Slice 105 of 134 | Field of view 403x403 mm | Abdomen | CT
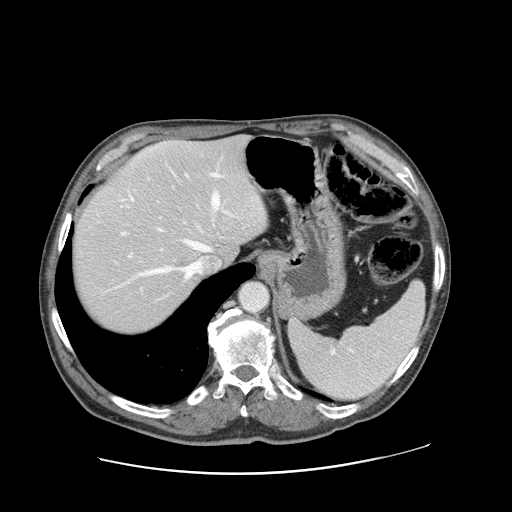 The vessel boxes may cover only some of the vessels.
11 hepatic vessel regions are located at (185, 262, 199, 278), (185, 173, 187, 177), (212, 173, 219, 176), (223, 211, 229, 213), (130, 195, 133, 200), (129, 253, 131, 257), (212, 194, 221, 210), (158, 229, 161, 230), (186, 241, 209, 251), (121, 232, 125, 235), (138, 267, 175, 275).